FLAIR MR.
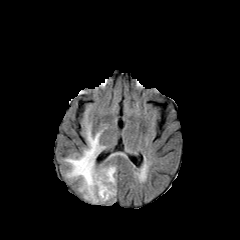
T1-weighted MR.
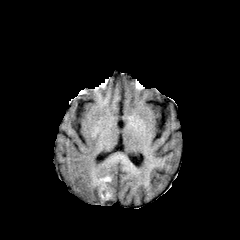
Post-contrast T1-weighted MR image.
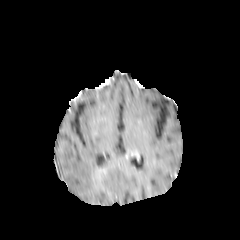
T2-weighted MR.
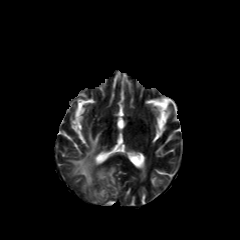
{
  "edema": [
    "l=65, t=125, r=116, b=203"
  ],
  "enhancing_tumor": [
    "l=96, t=168, r=106, b=178"
  ]
}